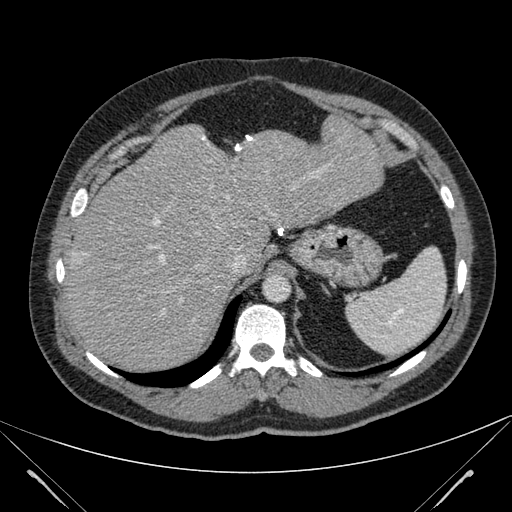

Liver, CT slice, 512x512 px
<segmentation>
  <liver>x1=64, y1=115, x2=385, y2=370</liver>
</segmentation>